CT image

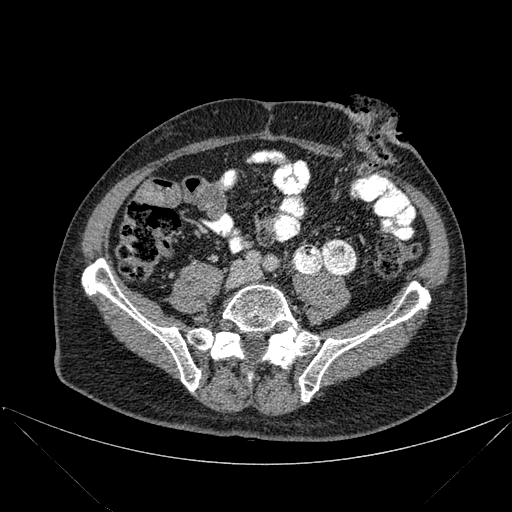

Annotated regions:
* bone: 82, 258, 200, 391; 187, 328, 243, 359; 223, 281, 430, 401